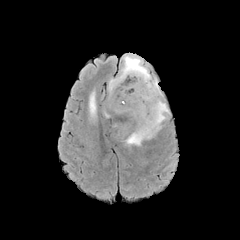
FLAIR MR image.
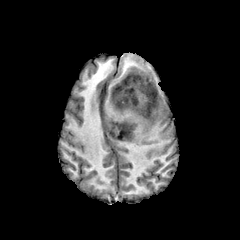
T1-weighted MR image.
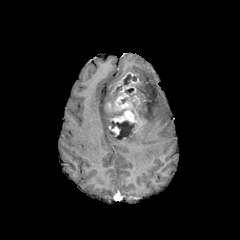
Same slice, post-contrast T1-weighted MR.
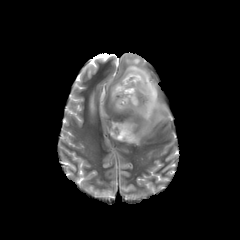
Same slice, T2-weighted MRI.
Image size 240x240. Head.
non-enhancing_tumor_core:
  - [x1=107, y1=74, x2=138, y2=114]
  - [x1=110, y1=120, x2=137, y2=140]
  - [x1=124, y1=88, x2=143, y2=102]
enhancing_tumor:
  - [x1=111, y1=78, x2=139, y2=132]
edema:
  - [x1=108, y1=53, x2=169, y2=145]
  - [x1=89, y1=92, x2=96, y2=116]